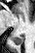
MRI slice; Medial temporal lobe
posterior hippocampus: bbox(12, 35, 24, 45)